MR 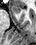
The anterior hippocampus is at x1=13, y1=6, x2=20, y2=12.